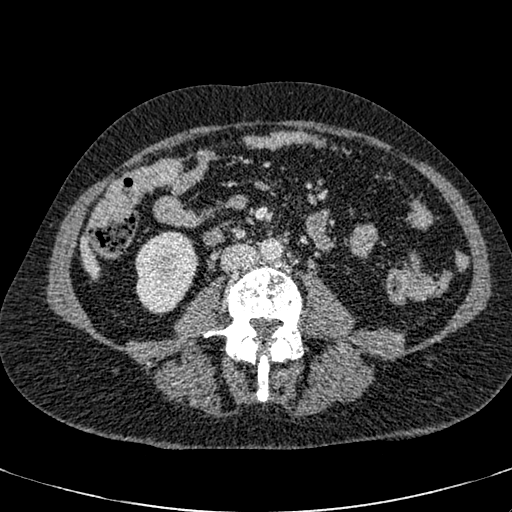 CT image. 512x512 px. The liver is bounded by x1=79 y1=238 x2=99 y2=275. The kidney is bounded by x1=136 y1=232 x2=196 y2=312.